CT scan slice | Slice 29/47 | 512x512 px | Image width 383 mm 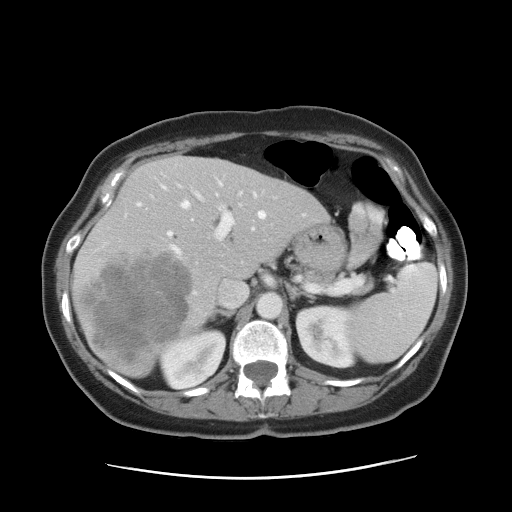
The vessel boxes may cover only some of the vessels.
14 hepatic vessel regions are bounded by (x1=219, y1=280, x2=247, y2=308), (x1=182, y1=201, x2=189, y2=208), (x1=178, y1=185, x2=180, y2=186), (x1=254, y1=194, x2=255, y2=196), (x1=258, y1=211, x2=265, y2=218), (x1=137, y1=203, x2=140, y2=206), (x1=167, y1=231, x2=171, y2=235), (x1=252, y1=228, x2=254, y2=230), (x1=195, y1=193, x2=201, y2=198), (x1=216, y1=206, x2=233, y2=239), (x1=171, y1=246, x2=180, y2=252), (x1=162, y1=186, x2=165, y2=188), (x1=240, y1=192, x2=241, y2=194), (x1=217, y1=180, x2=222, y2=185). The liver tumor is at (x1=78, y1=248, x2=193, y2=368).